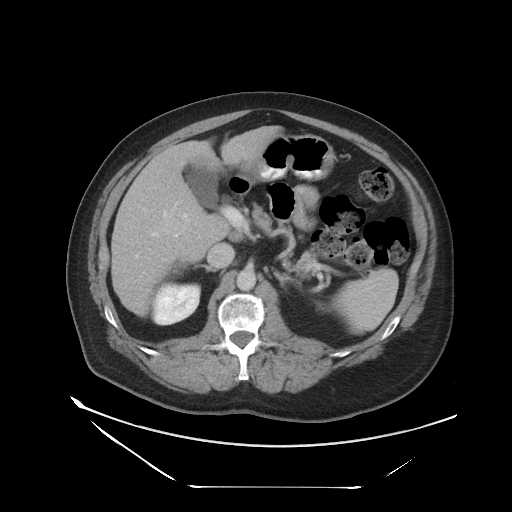
512x512 px, Liver, CT scan slice
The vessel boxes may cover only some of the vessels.
3 hepatic vessel regions appear at (175,234,177,236), (163,211,169,224), (182,214,186,217).